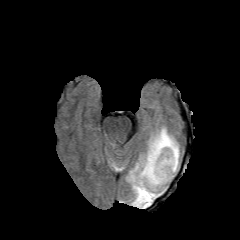
FLAIR MRI.
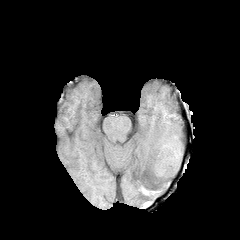
T1-weighted MR image.
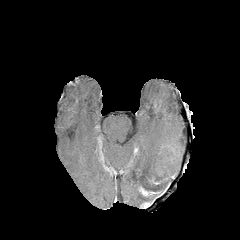
Post-contrast T1-weighted MRI of the same slice.
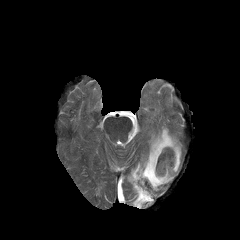
T2-weighted MRI of the same slice.
Brain.
The edema lies within x1=127, y1=126, x2=180, y2=208. The non-enhancing tumor core is at x1=139, y1=188, x2=155, y2=205.